Computed tomography | 512x512 | Image width 358 mm 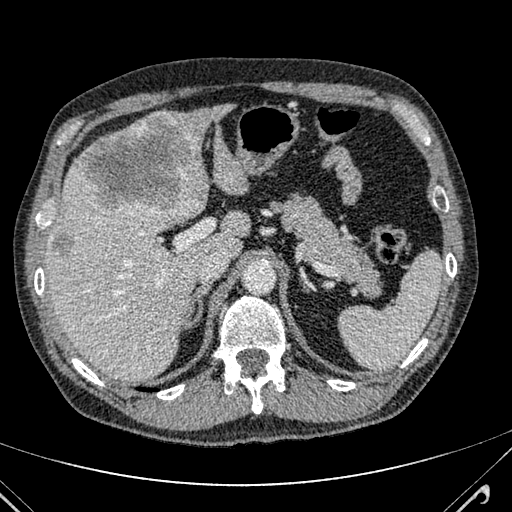

Findings:
* liver: [213,125,247,194], [47,158,248,380], [107,118,146,138], [153,103,236,163]
* focal liver lesion: [80,115,206,212], [53,234,72,255]